Image size 240x240; Slice index 73
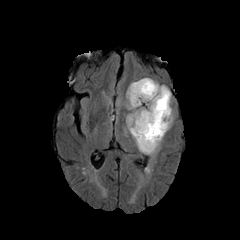
FLAIR MR image.
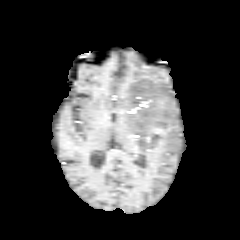
T1-weighted MR.
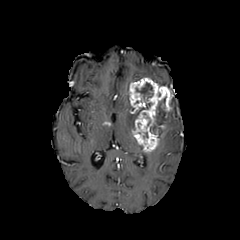
Post-contrast T1-weighted magnetic resonance.
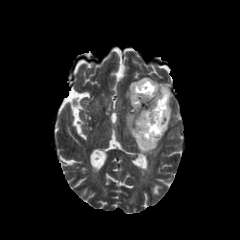
T2-weighted MR image of the same slice.
Enhancing tumor = 129 78 170 151.
Non-enhancing tumor core = 150 95 168 133, 135 82 153 109, 144 113 150 127.
Edema = 125 83 136 110, 126 99 174 156.